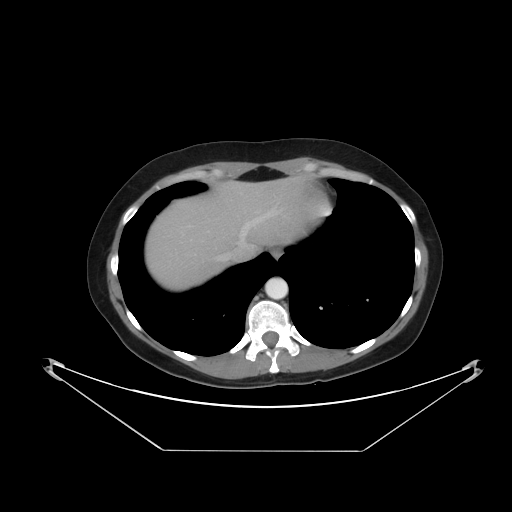

Liver | CT image
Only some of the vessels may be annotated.
hepatic vessel: (left=239, top=210, right=278, bottom=247), (left=217, top=255, right=229, bottom=259)